FLAIR MRI.
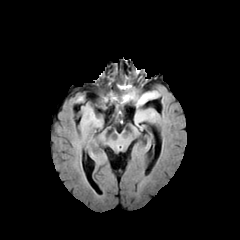
T1-weighted MR.
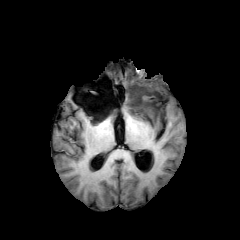
Post-contrast T1-weighted magnetic resonance.
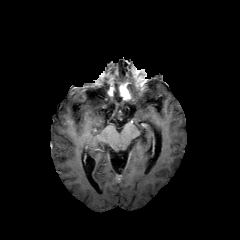
T2-weighted MRI.
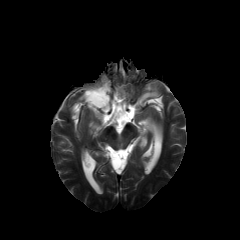
Image size 240x240
Annotated regions:
* non-enhancing tumor core: rect(120, 81, 144, 102); rect(99, 87, 118, 102)
* edema: rect(134, 90, 159, 130)
* enhancing tumor: rect(122, 88, 131, 100)